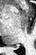
Hippocampus | Image size 36x55 | MRI slice
Posterior hippocampus: {"x1": 14, "y1": 46, "x2": 18, "y2": 47}.